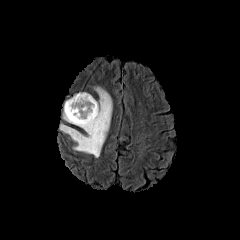
FLAIR MR image.
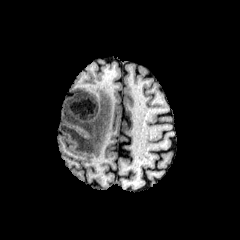
Same slice, T1-weighted MR image.
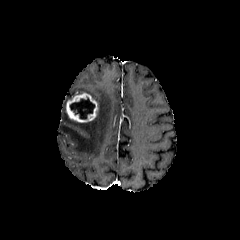
Post-contrast T1-weighted MR of the same slice.
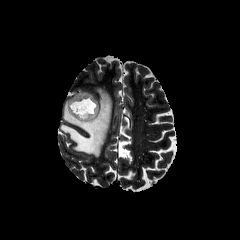
T2-weighted MRI.
Edema = [58, 86, 112, 157].
Enhancing tumor = [65, 92, 98, 122].
Non-enhancing tumor core = [69, 97, 95, 119].